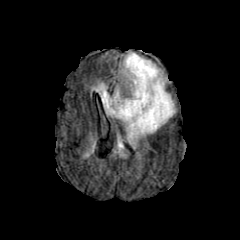
FLAIR magnetic resonance.
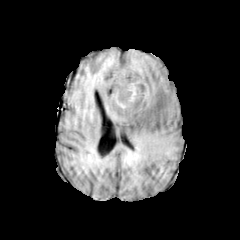
T1-weighted MR image of the same slice.
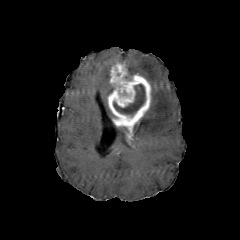
Post-contrast T1-weighted MR image.
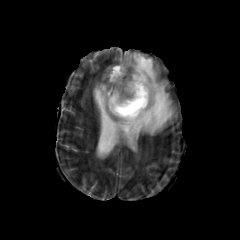
T2-weighted MRI.
The enhancing tumor lies within l=107, t=62, r=150, b=127. The non-enhancing tumor core lies within l=113, t=84, r=145, b=116. 3 edema regions are located at l=117, t=136, r=123, b=148; l=123, t=52, r=175, b=138; l=94, t=83, r=115, b=117.